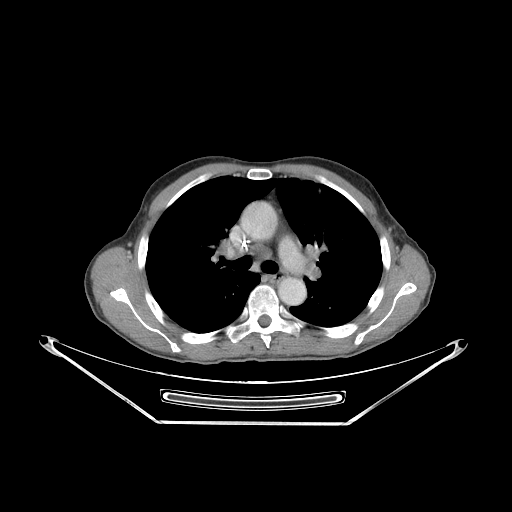
512x512 px. CT scan slice.
The lung is at <bbox>146, 176, 382, 333</bbox>. 12 bone regions are bounded by <bbox>168, 183, 191, 205</bbox>, <bbox>324, 324, 356, 337</bbox>, <bbox>182, 331, 218, 343</bbox>, <bbox>247, 169, 271, 179</bbox>, <bbox>368, 288, 383, 311</bbox>, <bbox>336, 187, 362, 211</bbox>, <bbox>145, 293, 163, 323</bbox>, <bbox>381, 237, 390, 268</bbox>, <bbox>110, 288, 180, 351</bbox>, <bbox>355, 283, 416, 344</bbox>, <bbox>138, 237, 147, 268</bbox>, <bbox>227, 285, 294, 347</bbox>.